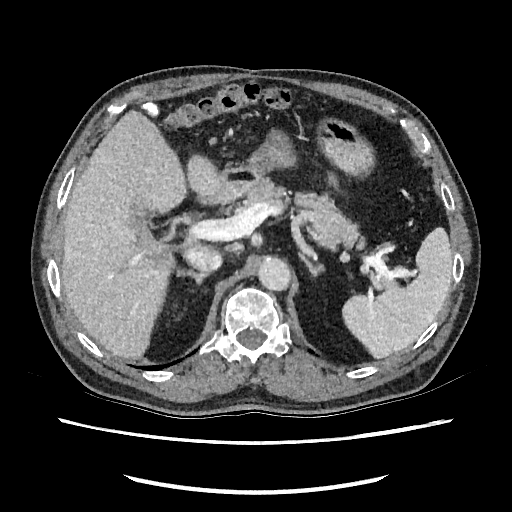

512x512 px; CT scan slice

<segmentation>
  <liver>188:156:222:193, 63:113:186:358</liver>
  <hepatic_lesion>136:217:172:265</hepatic_lesion>
</segmentation>